512x512, Abdomen, CT scan slice, Slice 62/97

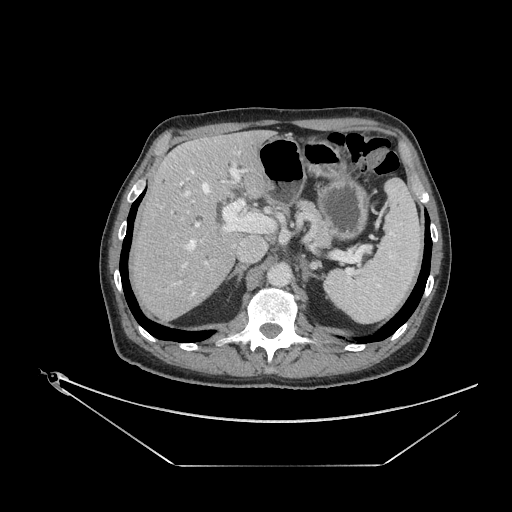 The pancreas appears at 297 200 333 247.